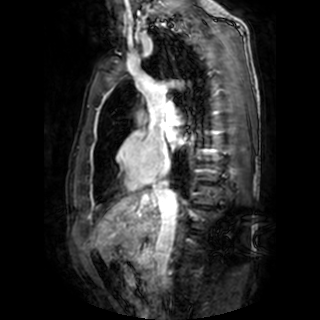 MRI slice

Annotated regions:
* left atrium: box(178, 139, 185, 145); box(166, 129, 175, 141)